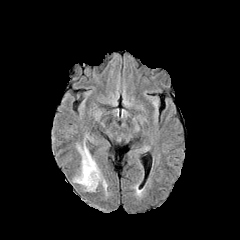
FLAIR MR.
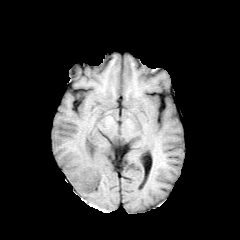
T1-weighted MRI of the same slice.
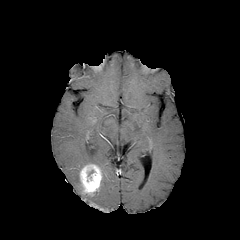
Post-contrast T1-weighted MR image.
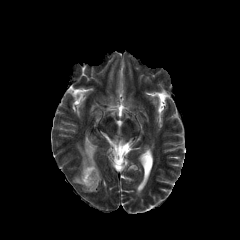
T2-weighted MRI of the same slice.
Brain.
enhancing_tumor:
  - [79,163,101,192]
edema:
  - [77,144,96,168]